FLAIR MR.
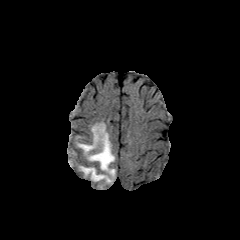
T1-weighted MRI.
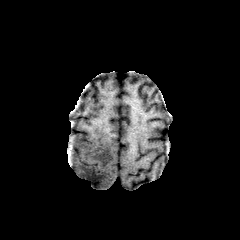
Post-contrast T1-weighted MR.
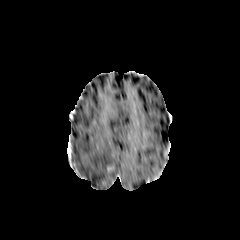
T2-weighted magnetic resonance.
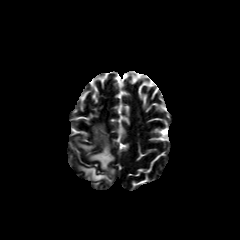
{"edema": ["x1=77 y1=124 x2=115 y2=185"]}